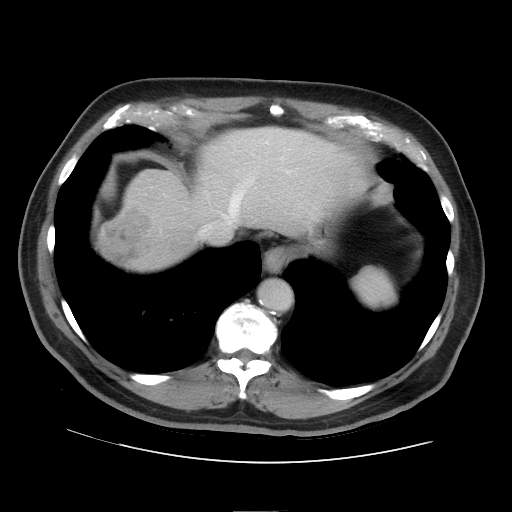

CT image | Image size 512x512
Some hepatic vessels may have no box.
hepatic_vessel:
  - (230,190,242,217)
  - (286,170,288,172)
  - (217,211,228,223)
liver_tumor:
  - (98,204,161,266)